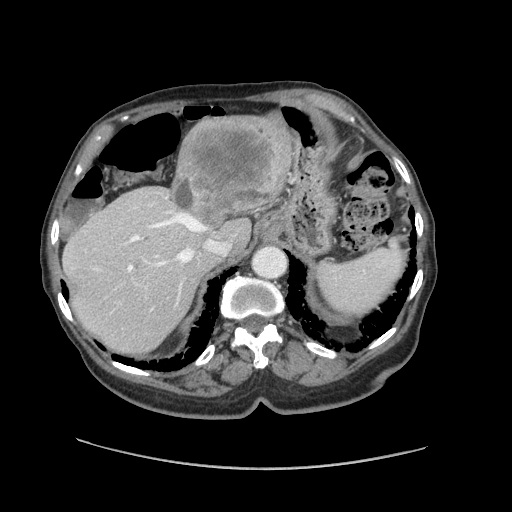 CT
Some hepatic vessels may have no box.
liver tumor: x1=177 y1=117 x2=287 y2=223 | hepatic vessel: x1=204 y1=240 x2=230 y2=254, x1=156 y1=261 x2=167 y2=265, x1=131 y1=235 x2=139 y2=241, x1=149 y1=213 x2=206 y2=231, x1=175 y1=247 x2=193 y2=263